CT image; Slice index 49; 512x512 px; Field of view 403 mm wide, 1.50 mm slice spacing
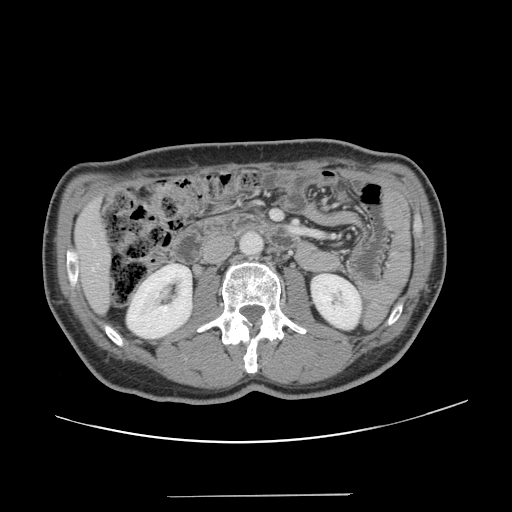

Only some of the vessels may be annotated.
2 hepatic vessel regions are located at rect(93, 243, 95, 245); rect(92, 268, 94, 270).